Image width 240 mm | Brain | 240x240 | Slice 116 of 155
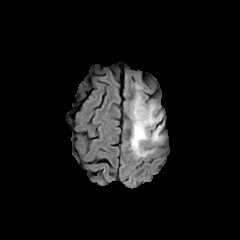
FLAIR MRI.
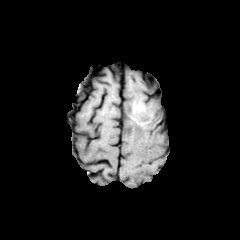
Same slice, T1-weighted magnetic resonance.
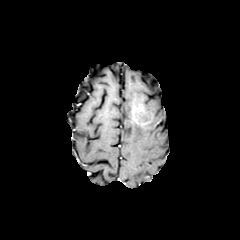
Post-contrast T1-weighted MRI.
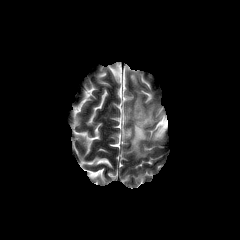
T2-weighted MR image.
The enhancing tumor is at 132,105,142,121. The non-enhancing tumor core is at 133,108,144,126. The edema is located at 128,91,163,157.